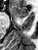 MR
anterior_hippocampus:
  - 10, 6, 29, 18